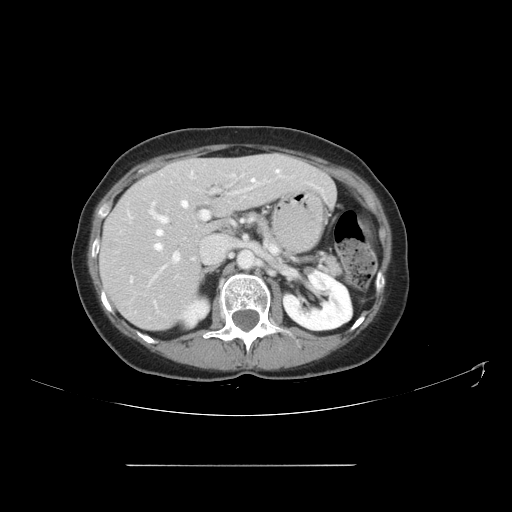
CT slice. Liver.
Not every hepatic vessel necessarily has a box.
12 hepatic vessel regions are located at [251,178,254,181], [181,201,187,207], [201,210,209,219], [173,252,179,261], [155,243,161,249], [308,183,317,187], [128,212,132,222], [149,202,167,222], [189,171,193,178], [276,169,279,172], [211,189,218,193], [156,229,162,235].